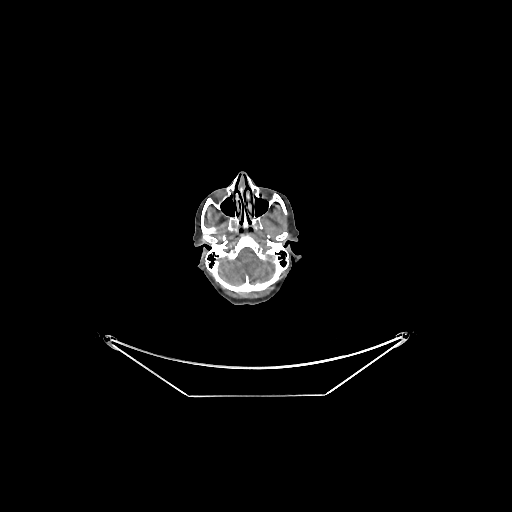

CT image; Brain
brain: (left=218, top=247, right=274, bottom=285)